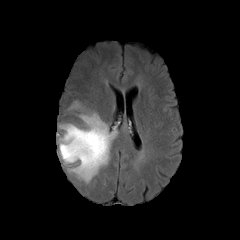
FLAIR magnetic resonance.
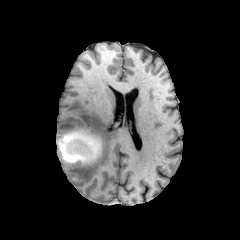
Same slice, T1-weighted magnetic resonance.
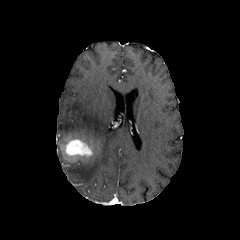
Post-contrast T1-weighted MR.
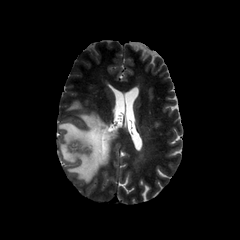
T2-weighted magnetic resonance.
240x240 | Head
2 non-enhancing tumor core regions are bounded by (left=60, top=138, right=101, bottom=162), (left=63, top=136, right=77, bottom=145). The enhancing tumor appears at (left=65, top=139, right=92, bottom=155). 2 edema regions are located at (left=59, top=112, right=117, bottom=181), (left=67, top=100, right=86, bottom=111).